Abdomen, CT image

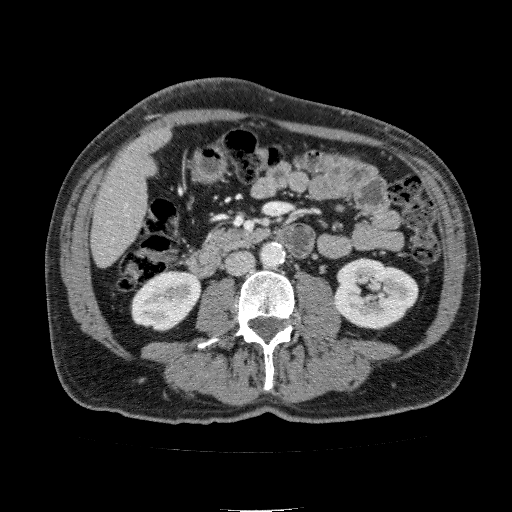
The liver appears at [91,126,172,269]. 2 kidney regions appear at [132,272,199,329], [335,259,417,327].